Slice 90 of 155.
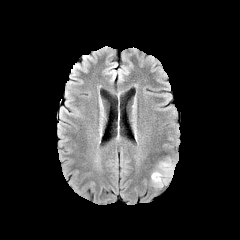
FLAIR magnetic resonance.
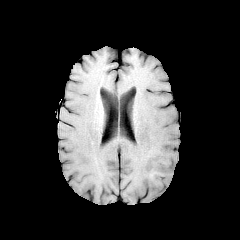
T1-weighted MRI.
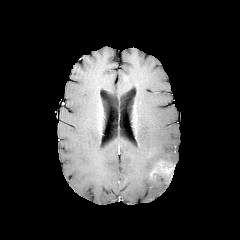
Post-contrast T1-weighted MR image.
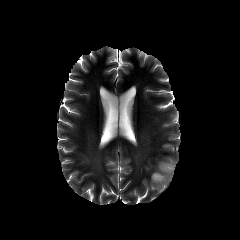
T2-weighted MR image.
The enhancing tumor appears at x1=161 y1=165 x2=174 y2=174. The edema lies within x1=151 y1=157 x2=175 y2=187.